Image size 512x512 | Slice index 139 | CT slice
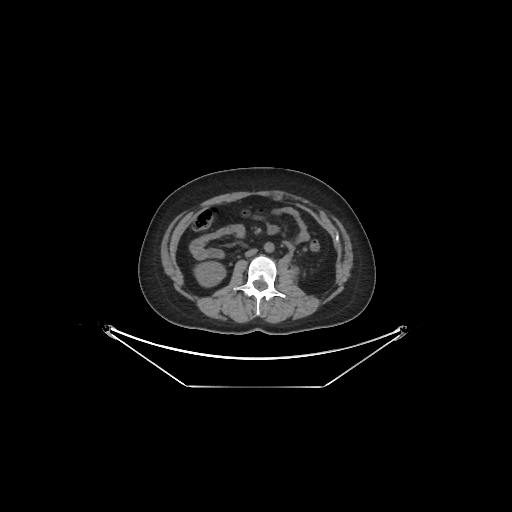
Kidney = 196:262:224:286.